CT slice 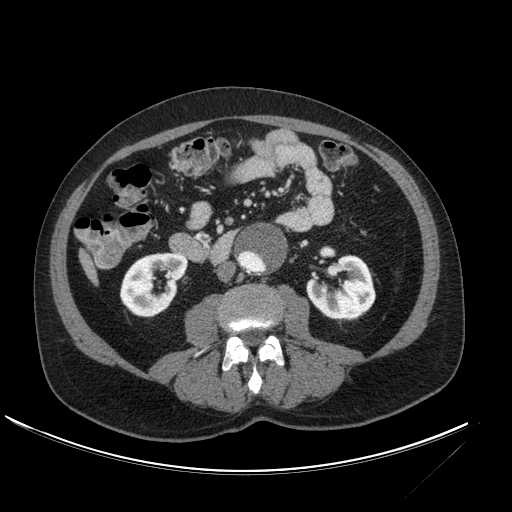 Liver: bounding box [79, 248, 98, 285].
Kidney: bounding box [307, 256, 374, 318], [121, 254, 186, 315].